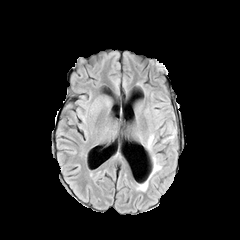
FLAIR MR image.
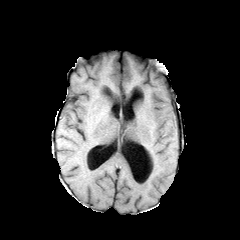
Same slice, T1-weighted MR image.
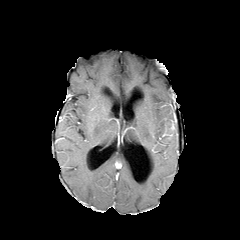
Post-contrast T1-weighted MR.
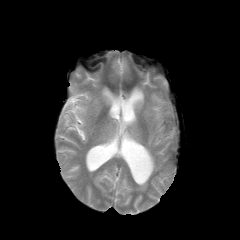
T2-weighted MR.
3 edema regions are bounded by (136, 155, 161, 191), (162, 128, 175, 142), (146, 134, 156, 152).